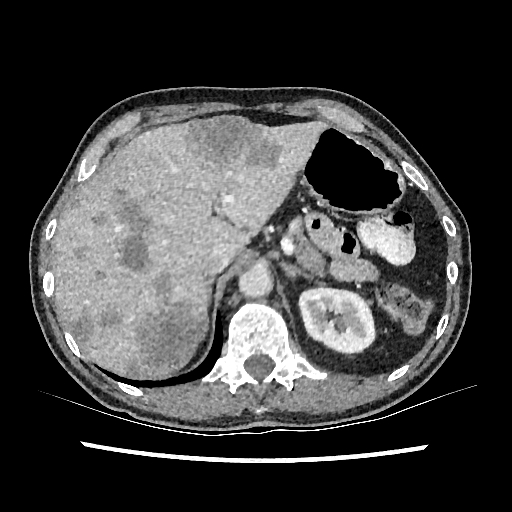
CT scan slice.
Annotated regions:
- liver: bbox=[53, 122, 325, 375]
- kidney: bbox=[299, 288, 374, 352]
- focal liver lesion: bbox=[147, 190, 154, 199]; bbox=[114, 199, 152, 272]; bbox=[70, 316, 93, 344]; bbox=[95, 272, 104, 279]; bbox=[183, 116, 281, 171]; bbox=[91, 212, 106, 225]; bbox=[114, 187, 126, 201]; bbox=[74, 247, 86, 258]; bbox=[126, 272, 204, 376]; bbox=[98, 305, 120, 326]